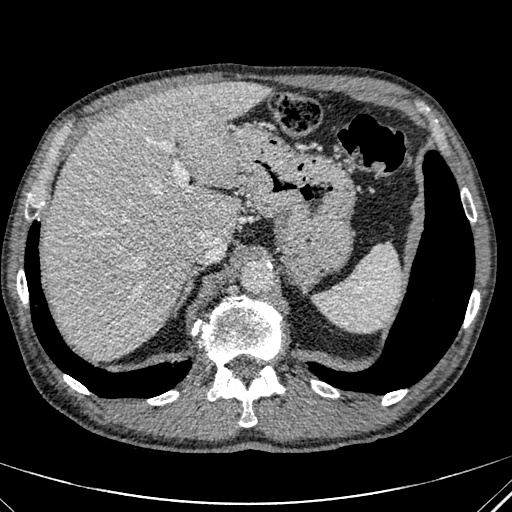

512x512 px; CT slice

<segmentation>
  <liver>rect(44, 81, 270, 360)</liver>
</segmentation>